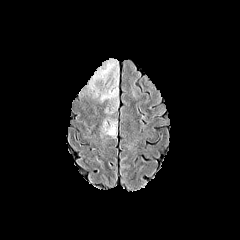
FLAIR MR.
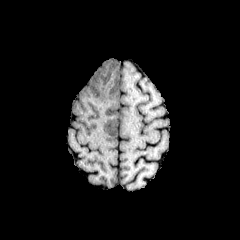
T1-weighted MRI of the same slice.
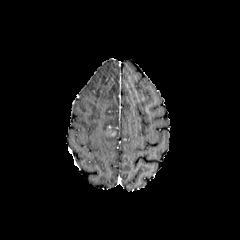
Post-contrast T1-weighted magnetic resonance.
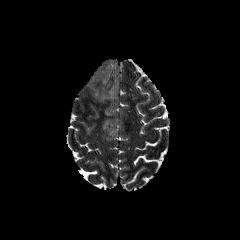
T2-weighted MR of the same slice.
Head, 240x240
Edema — 101, 60, 119, 99; 89, 63, 114, 89.